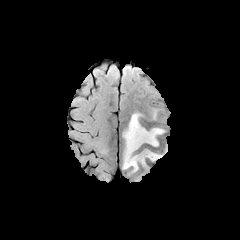
FLAIR MR.
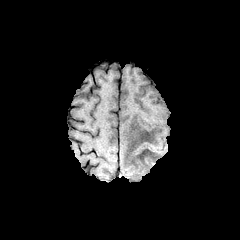
Same slice, T1-weighted MR image.
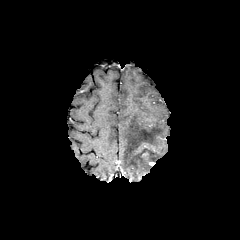
Post-contrast T1-weighted MR image.
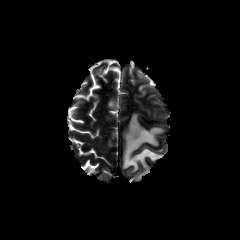
Same slice, T2-weighted MR image.
Image size 240x240; Brain
2 edema regions appear at region(147, 150, 164, 160); region(123, 113, 163, 170).